Abdomen; Computed tomography; 512x512 px 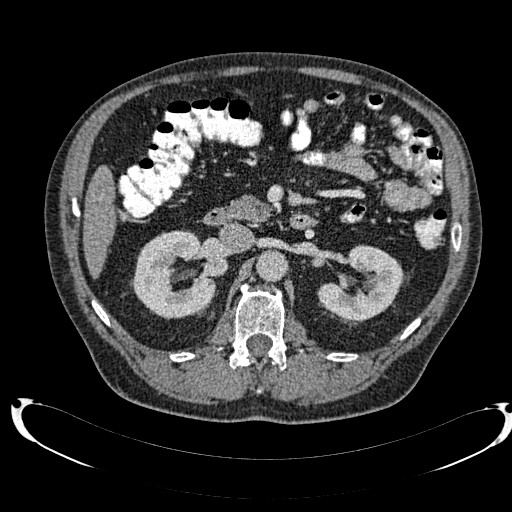 kidney:
  - [x1=132, y1=231, x2=234, y2=318]
  - [x1=318, y1=245, x2=403, y2=322]
liver:
  - [x1=83, y1=166, x2=114, y2=275]